Computed tomography. 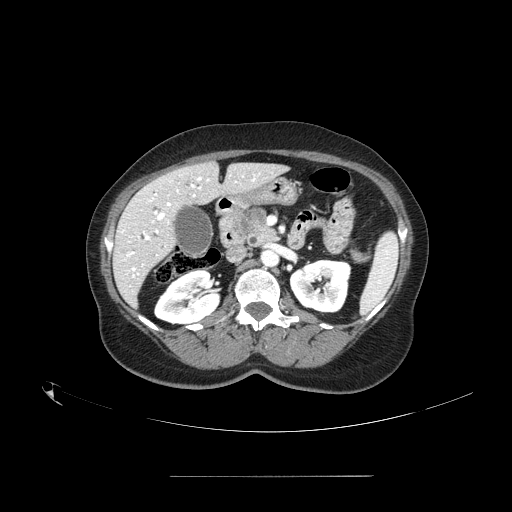
The pancreas is at <box>233,210,278,242</box>. The pancreatic tumor is located at <box>238,208,264,237</box>.